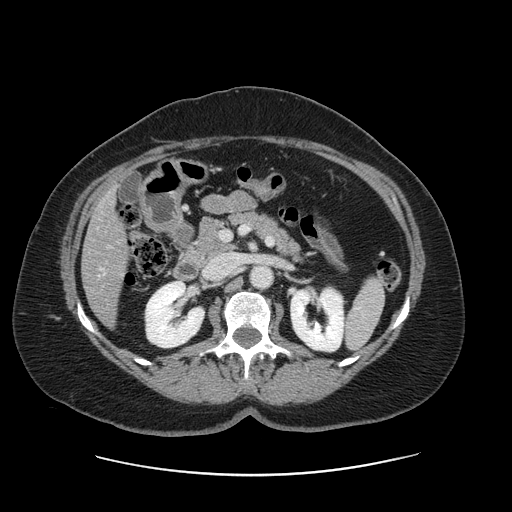
Computed tomography; 512x512
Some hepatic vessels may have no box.
{"hepatic_vessel": ["(99,267,105,275)"]}